Slice 94/135. CT scan slice. 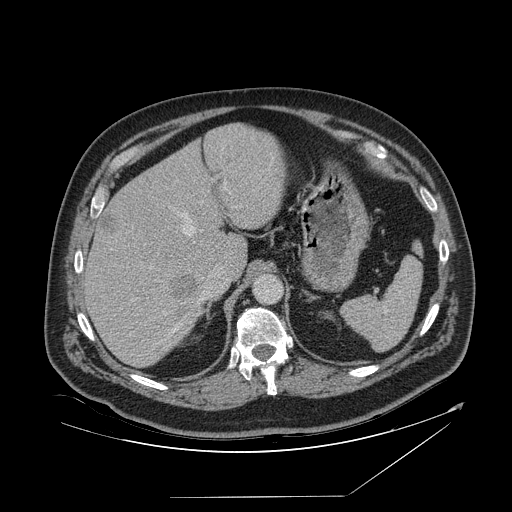 The spleen appears at <box>342,242,422,350</box>.